CT. Slice index 58. Image width 353 mm.

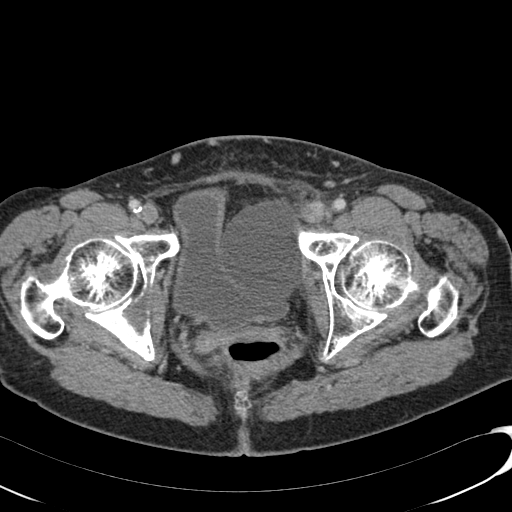
urinary_bladder:
  - (x1=172, y1=186, x2=289, y2=336)